CT scan slice, Abdomen

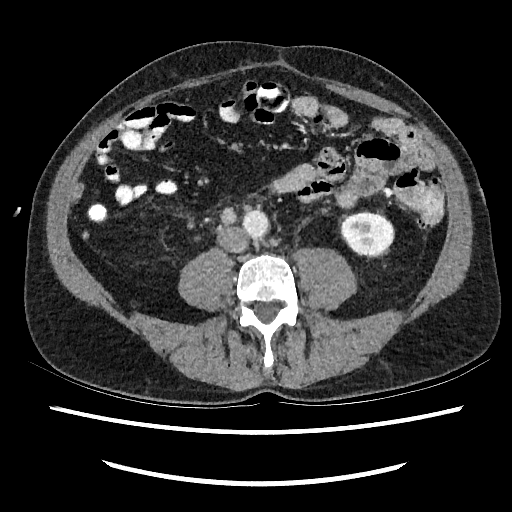

{"kidney": ["<bbox>342, 213, 392, 254</bbox>"]}